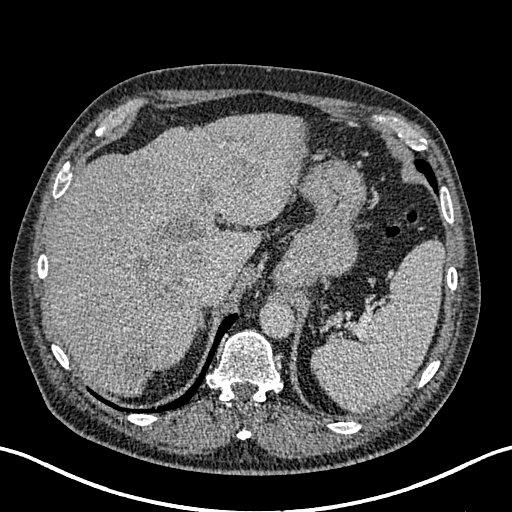

512x512 px | CT

4 hepatic lesion regions are bounded by x1=131 y1=213 x2=207 y2=311, x1=224 y1=152 x2=262 y2=190, x1=195 y1=182 x2=214 y2=203, x1=119 y1=336 x2=163 y2=380. The liver is bounded by x1=48 y1=113 x2=308 y2=394.